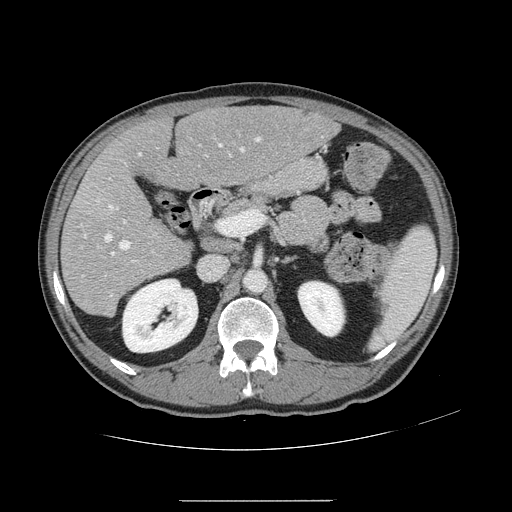 CT image

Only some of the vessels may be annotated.
13 hepatic vessel regions are bounded by 124:220:125:222, 105:234:111:241, 120:240:129:249, 110:294:112:296, 218:143:221:146, 97:245:98:247, 111:252:113:254, 133:260:137:261, 78:224:82:226, 109:205:118:209, 84:233:86:237, 256:138:260:141, 240:147:243:151.